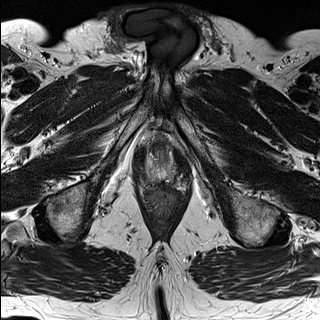
T2-weighted magnetic resonance.
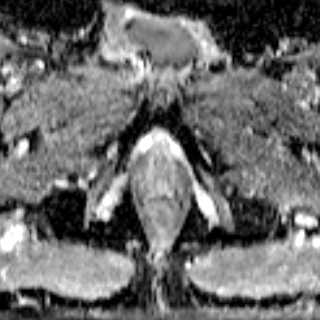
ADC MR.
320x320 | Pelvis
<segmentation>
  <prostate_transition_zone>151, 147, 171, 164</prostate_transition_zone>
  <prostate_peripheral_zone>146, 151, 177, 180</prostate_peripheral_zone>
</segmentation>